CT scan slice, Slice 395/917
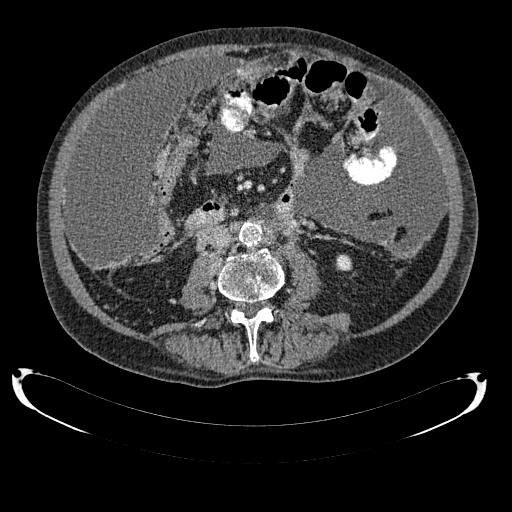
kidney: [337,255,350,270]